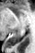
Medial temporal lobe; Image size 35x53; MRI slice
The posterior hippocampus is at <box>7,32,19,46</box>.